CT image

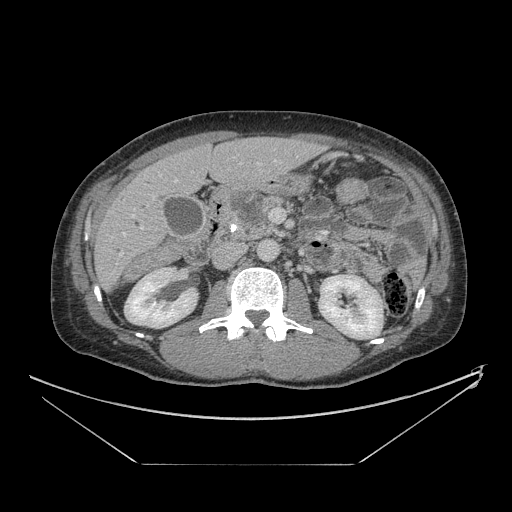
Annotated regions:
* pancreatic tumor: <box>227,189,266,230</box>
* pancreas: <box>215,187,289,241</box>